Brain
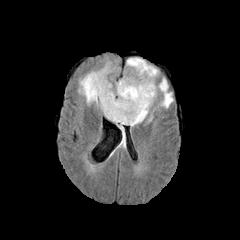
FLAIR MR.
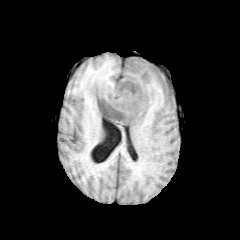
T1-weighted MR image of the same slice.
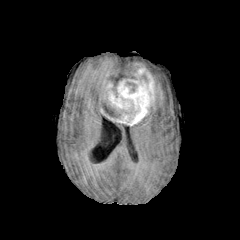
Post-contrast T1-weighted MR of the same slice.
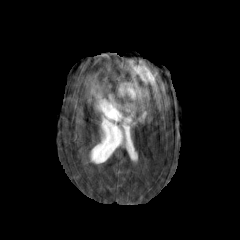
T2-weighted MR image.
Annotated regions:
* edema: [78,62,114,113], [124,57,173,110], [130,114,152,127], [115,122,125,148]
* non-enhancing tumor core: [102,103,119,118]
* enhancing tumor: [100,63,162,126]